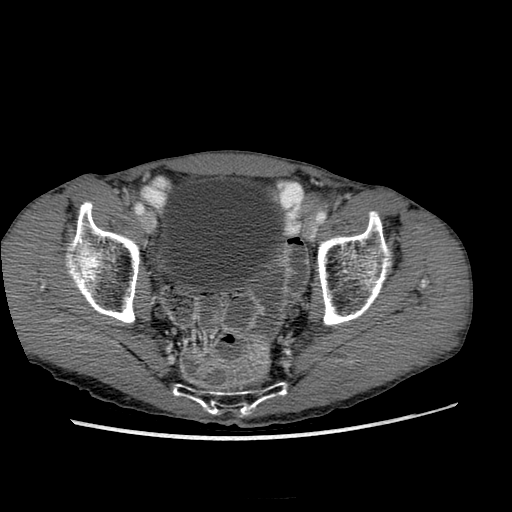
Pelvis. CT image.
<segmentation>
  <urinary_bladder>[163,176,282,286]</urinary_bladder>
</segmentation>